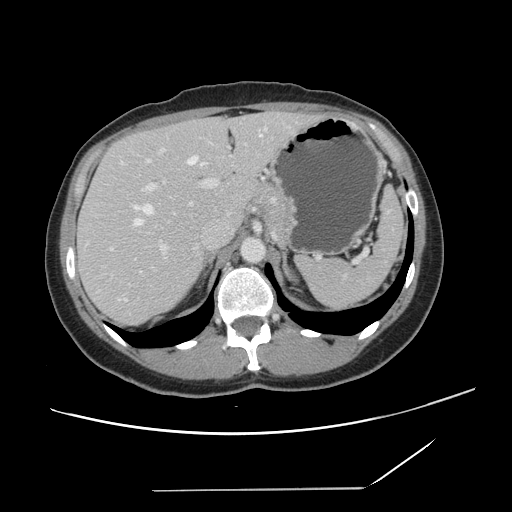
CT slice, Liver

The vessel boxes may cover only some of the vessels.
Segmented structures:
* hepatic vessel (principal 15 of 17): (159, 240, 166, 251), (122, 298, 126, 300), (259, 134, 261, 136), (134, 219, 141, 224), (200, 163, 205, 165), (147, 159, 150, 161), (121, 161, 123, 164), (134, 204, 152, 214), (189, 202, 192, 204), (118, 298, 120, 300), (202, 179, 217, 187), (265, 128, 266, 130), (160, 148, 164, 151), (187, 156, 197, 164), (142, 183, 155, 190)